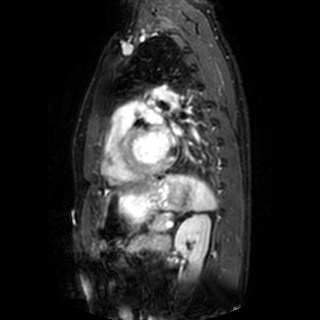 Cardiac. 320x320. MRI.
• left atrium: bbox=[145, 110, 170, 156]; bbox=[173, 125, 183, 135]